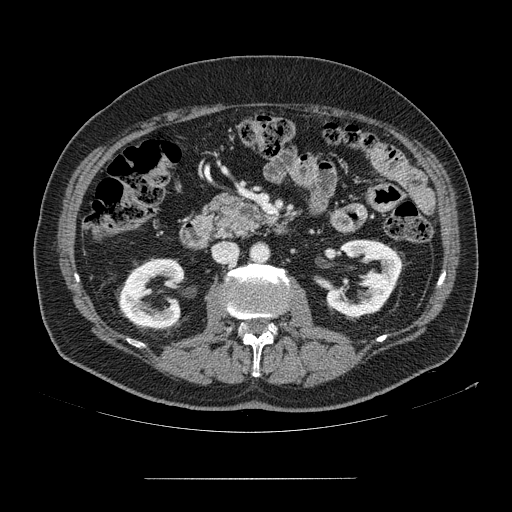 CT scan slice.

Findings:
- pancreas: left=214, top=197, right=267, bottom=240
- pancreatic tumor: left=238, top=203, right=253, bottom=219